CT slice. Slice index 158. 512x512 px. Pelvis. 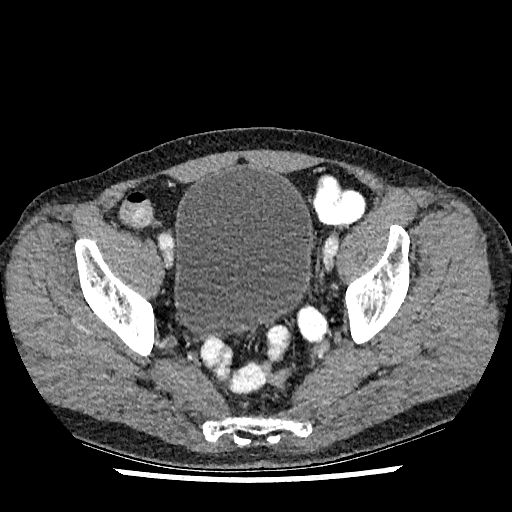 <segmentation>
  <urinary_bladder>l=174, t=167, r=311, b=336</urinary_bladder>
</segmentation>